Head, Field of view 240 mm wide, 1.00 mm slice spacing, Slice index 59
FLAIR MRI.
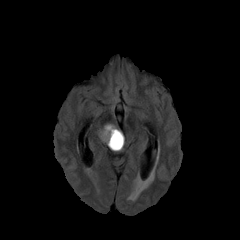
T1-weighted MR image.
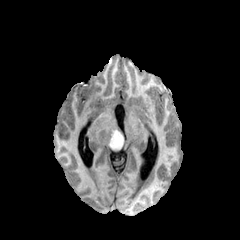
Post-contrast T1-weighted MR image.
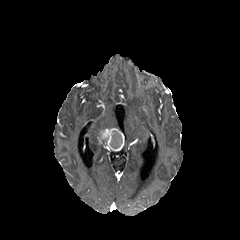
T2-weighted MR image.
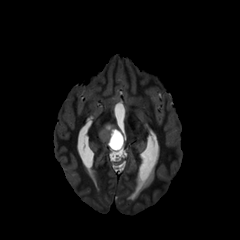
{
  "non-enhancing_tumor_core": [
    "x1=109 y1=130 x2=122 y2=149"
  ],
  "edema": [
    "x1=97 y1=123 x2=117 y2=142"
  ],
  "enhancing_tumor": [
    "x1=102 y1=128 x2=117 y2=148",
    "x1=113 y1=131 x2=124 y2=151"
  ]
}